Image size 512x512; CT scan slice
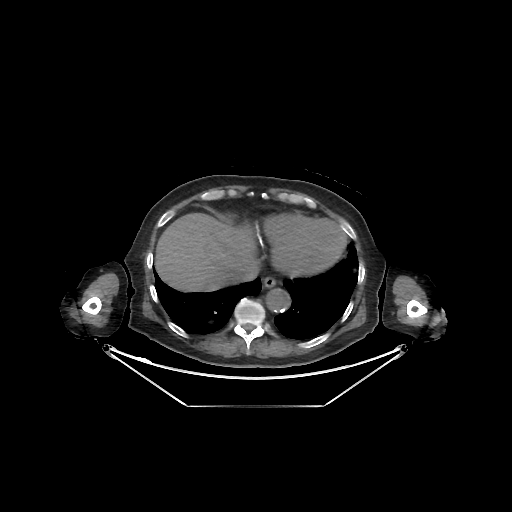
11 bone regions are located at box=[343, 227, 355, 238]; box=[147, 253, 152, 268]; box=[358, 266, 364, 282]; box=[407, 300, 426, 318]; box=[150, 285, 156, 301]; box=[168, 323, 185, 336]; box=[158, 211, 172, 226]; box=[300, 335, 328, 347]; box=[342, 303, 352, 320]; box=[234, 298, 265, 348]; box=[82, 296, 101, 314]. 2 lung regions are bounded by box=[153, 268, 261, 334]; box=[274, 242, 358, 340]. The liver lies within box=[156, 213, 256, 291].